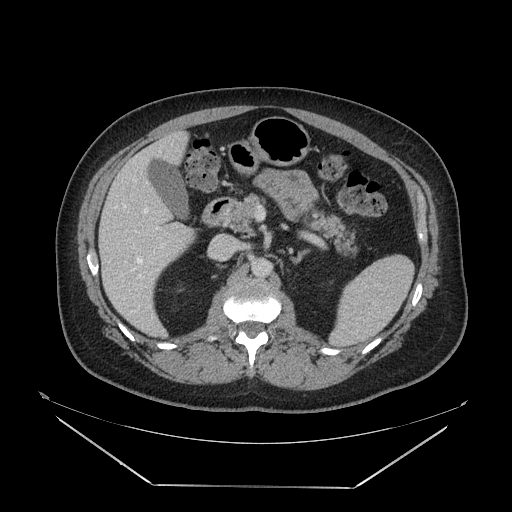
CT scan slice
Pancreas: bounding box box=[310, 216, 357, 255]; box=[230, 197, 257, 228].